Computed tomography | Abdomen 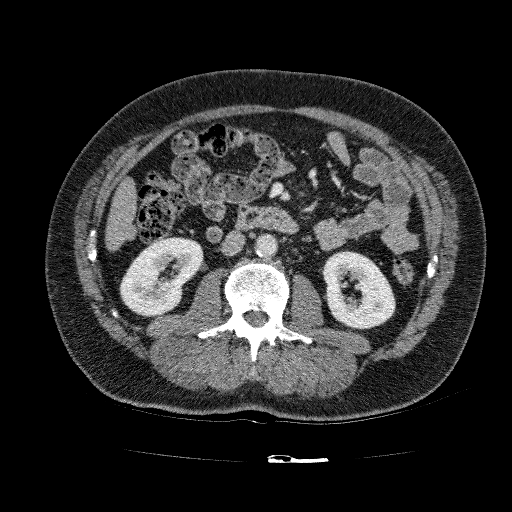 liver:
  - box=[105, 176, 136, 250]
kidney:
  - box=[323, 252, 394, 328]
  - box=[121, 238, 202, 315]